CT, Image width 387 mm, Pelvis
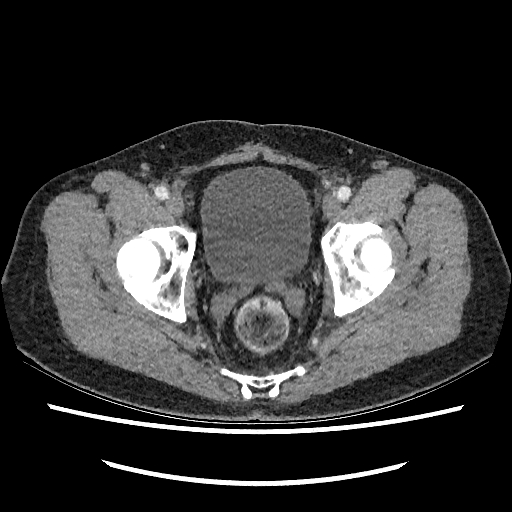 Urinary bladder: bbox(200, 166, 313, 288).